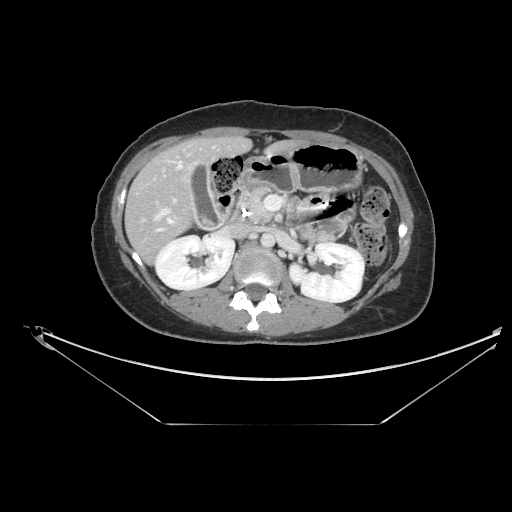
Abdomen, 512x512 px, CT slice
Pancreas — (306, 231, 330, 241), (246, 188, 271, 222).